Slice 62/155. Head.
FLAIR magnetic resonance.
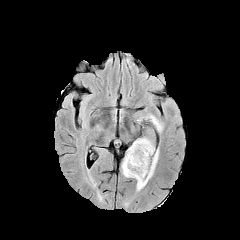
T1-weighted MR.
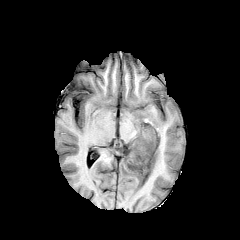
Post-contrast T1-weighted MR.
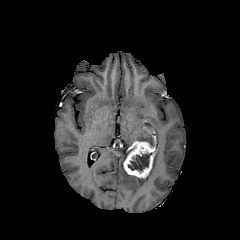
T2-weighted MRI.
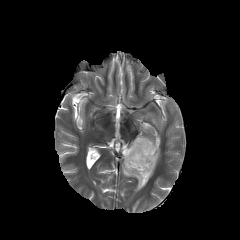
edema: box(137, 113, 163, 133); box(121, 147, 159, 190); box(135, 136, 155, 146) | non-enhancing tumor core: box(128, 149, 155, 173) | enhancing tumor: box(123, 141, 155, 177)